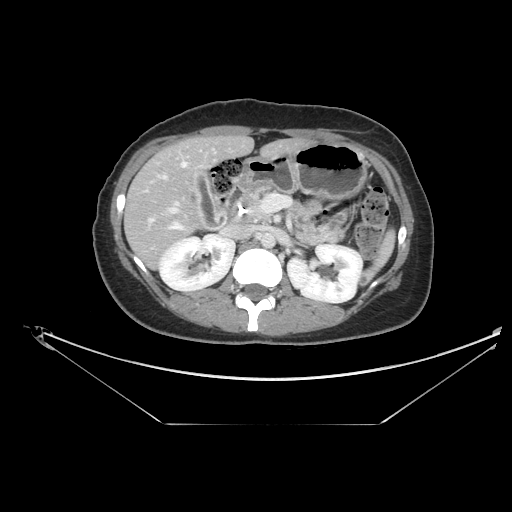

Computed tomography
Annotated regions:
- pancreas: x1=298 y1=221 x2=339 y2=243, x1=247 y1=188 x2=268 y2=217